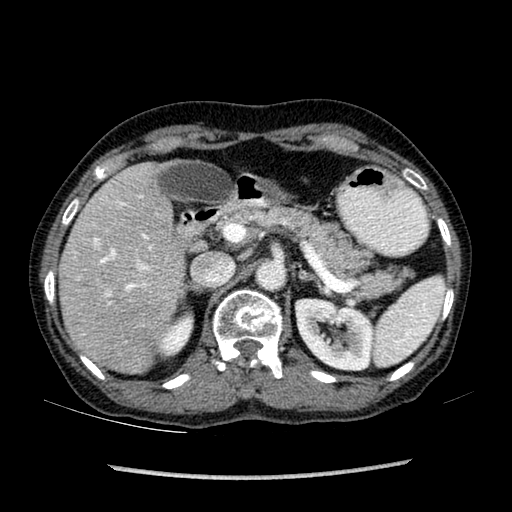
512x512 px. Abdomen. CT slice.

Kidney — {"x1": 296, "y1": 300, "x2": 371, "y2": 369}, {"x1": 160, "y1": 317, "x2": 191, "y2": 354}.
Liver — {"x1": 60, "y1": 169, "x2": 184, "y2": 371}.